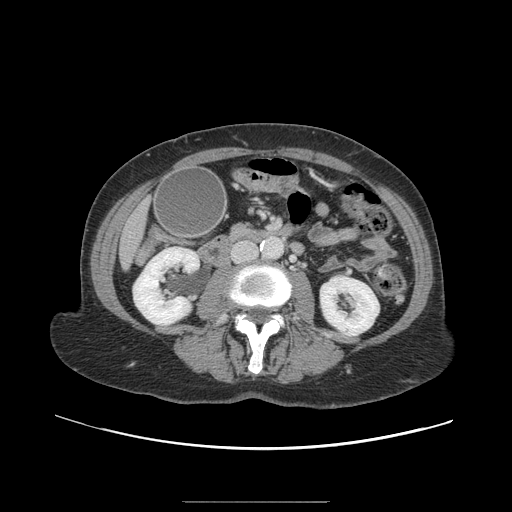 512x512. CT slice. Pancreas = {"x1": 231, "y1": 224, "x2": 253, "y2": 239}.